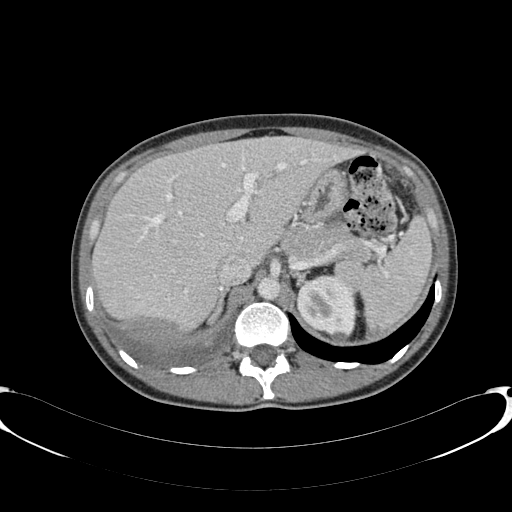

CT scan slice
Liver: <box>92,138,360,334</box>.
Kidney: <box>298,276,354,341</box>.